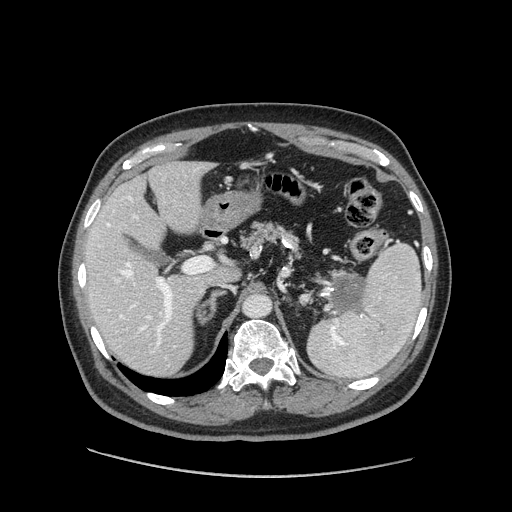 Abdomen, CT

The pancreatic tumor is bounded by x1=330, y1=275, x2=365, y2=312. 2 pancreas regions appear at x1=241, y1=224, x2=298, y2=250; x1=332, y1=271, x2=354, y2=286.